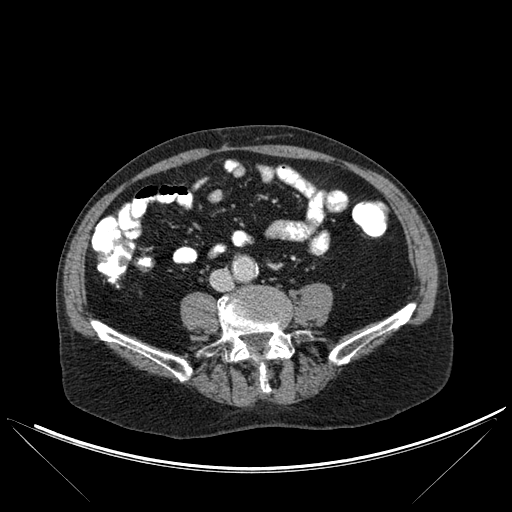

512x512 px | CT image

Annotated regions:
• bone: box(329, 303, 415, 364); box(214, 293, 293, 392); box(91, 321, 191, 380)